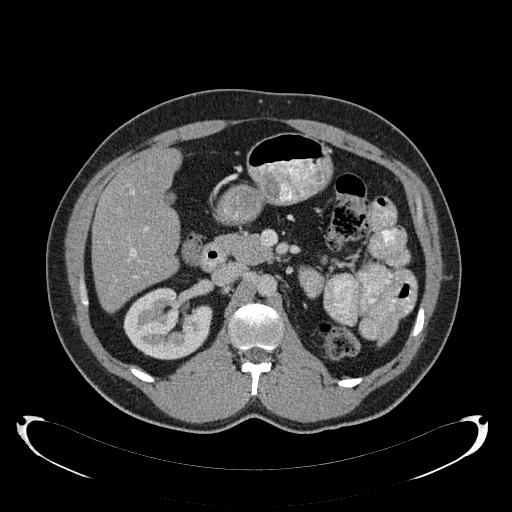
CT image. Kidney: <box>124,289,211,358</box>.
Liver: <box>92,149,180,311</box>.